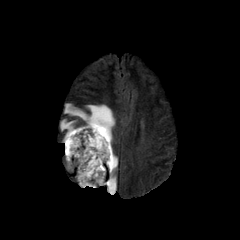
FLAIR MR.
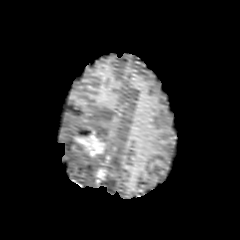
Same slice, T1-weighted MR image.
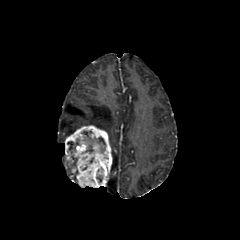
Post-contrast T1-weighted magnetic resonance.
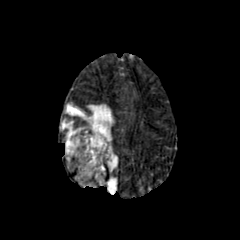
T2-weighted magnetic resonance.
Brain
The enhancing tumor appears at region(63, 124, 112, 187). 3 edema regions are bounded by region(64, 103, 114, 143); region(106, 151, 117, 194); region(60, 119, 76, 135).